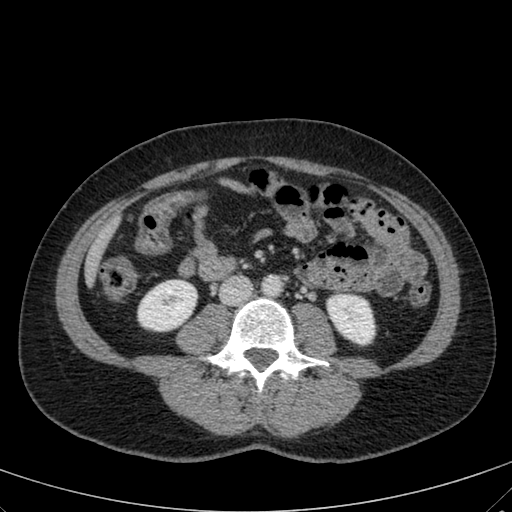

CT slice; 512x512 px
{
  "kidney": [
    "328, 295, 374, 343",
    "138, 280, 195, 330"
  ],
  "liver": [
    "85, 218, 117, 287"
  ]
}